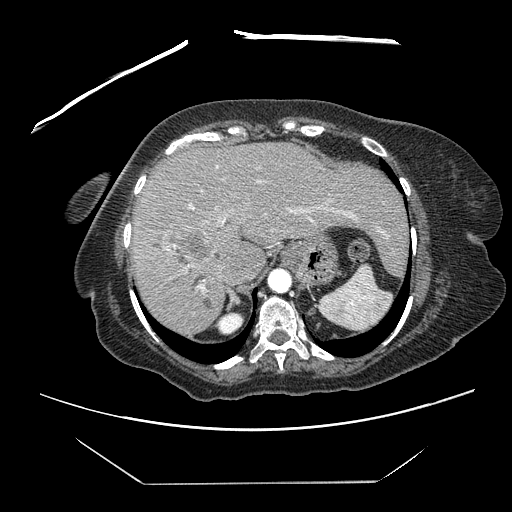
CT. Liver. 512x512 px.
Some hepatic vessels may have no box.
hepatic_vessel:
  - rect(189, 204, 193, 208)
  - rect(331, 208, 356, 218)
  - rect(198, 285, 203, 289)
  - rect(310, 219, 312, 221)
  - rect(288, 208, 309, 213)
  - rect(317, 207, 320, 208)
liver_tumor:
  - rect(164, 225, 214, 268)